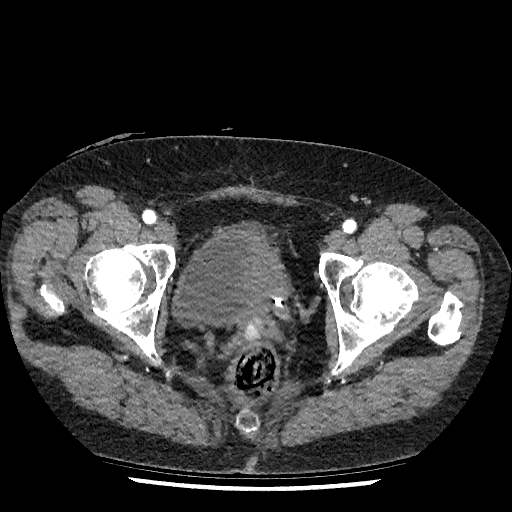
CT image. 512x512.
Urinary bladder at left=171, top=221, right=293, bottom=330.